CT scan slice; Slice index 31
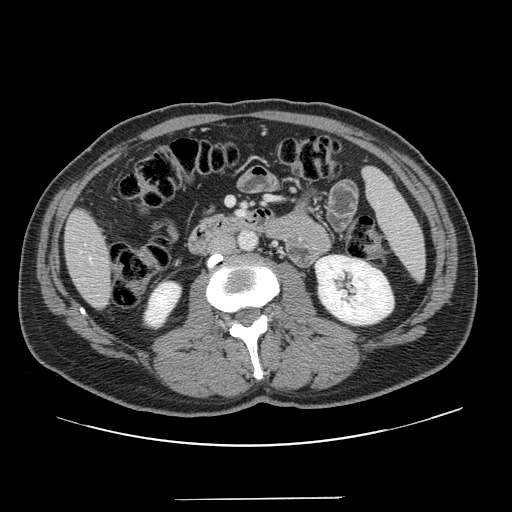

The pancreas is bounded by 198,202,222,219.